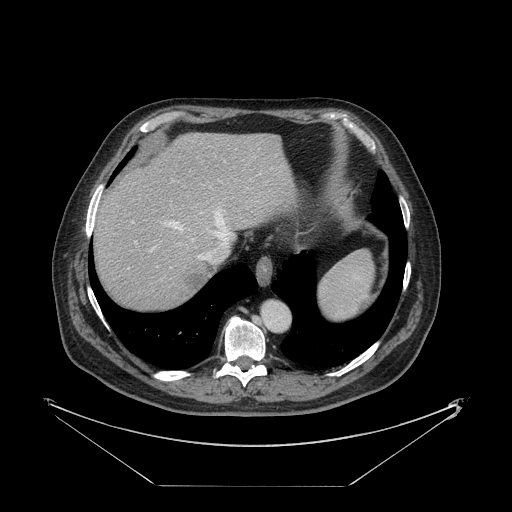

CT slice; Liver

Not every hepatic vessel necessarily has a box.
<segmentation>
  <hepatic_vessel>box=[134, 241, 136, 243]; box=[215, 208, 224, 228]; box=[132, 221, 133, 222]</hepatic_vessel>
  <liver_tumor>box=[184, 270, 203, 287]</liver_tumor>
</segmentation>